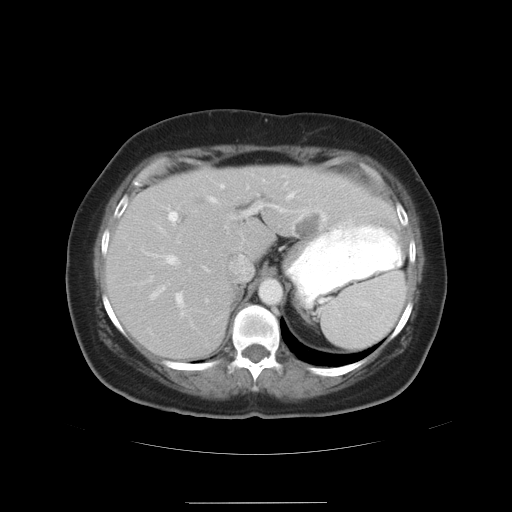
Computed tomography. Image size 512x512. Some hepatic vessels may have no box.
* hepatic vessel: (142,248,179,265), (148,277,152,280), (239,255,248,272), (230,216,234,218), (221,184,223,187), (285,182,286,185), (166,207,178,225), (175,292,184,315), (206,196,217,203), (149,285,166,299), (286,192,295,199)
* liver tumor: (293,211,326,239)